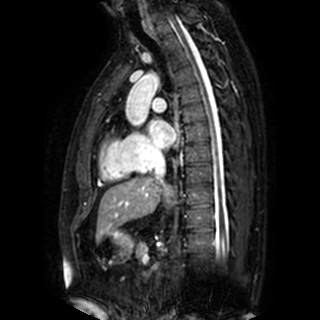
Magnetic resonance

Left atrium: bounding box l=148, t=118, r=175, b=148.